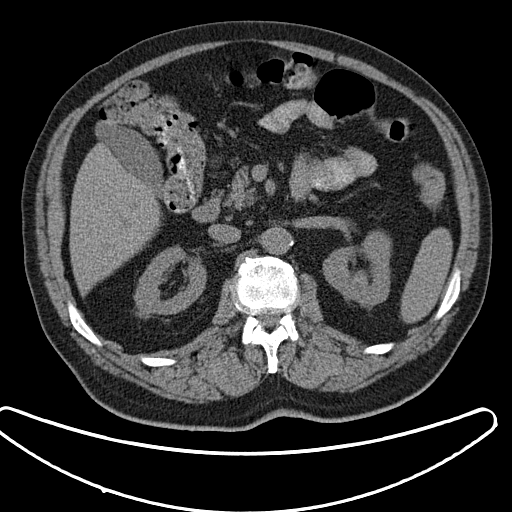

CT.
The spleen is at 402, 231, 451, 321.